Image size 512x512; Image width 350 mm; CT slice
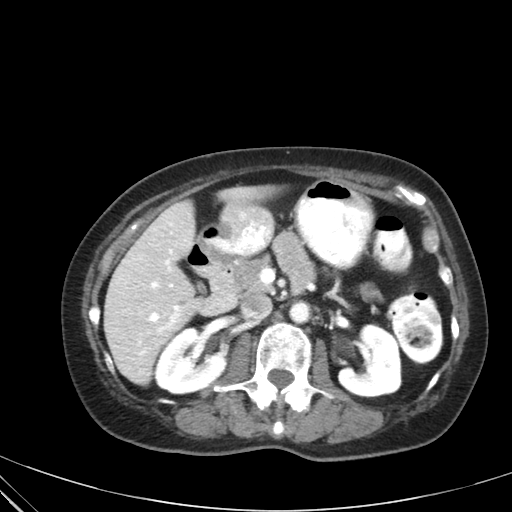
The pancreas appears at 233:253:272:294.